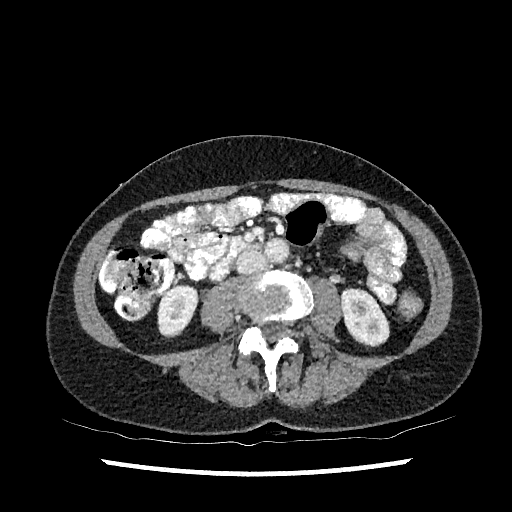
CT scan slice; Abdomen
Kidney at rect(158, 286, 196, 334); rect(342, 289, 388, 345).